FLAIR MR image.
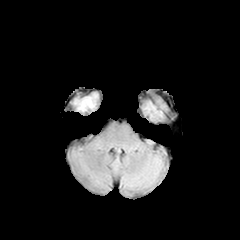
T1-weighted MRI.
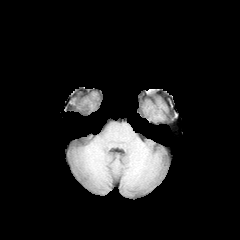
Post-contrast T1-weighted MR.
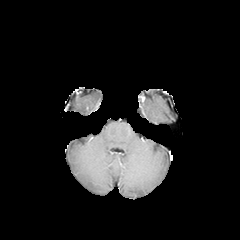
T2-weighted MRI.
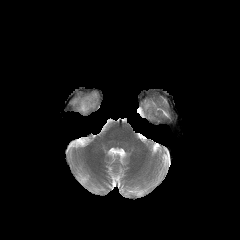
<segmentation>
  <edema>x1=74, y1=93, x2=97, y2=111</edema>
</segmentation>